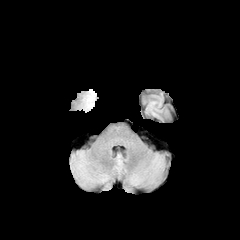
FLAIR MRI.
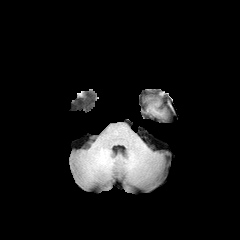
Same slice, T1-weighted MR.
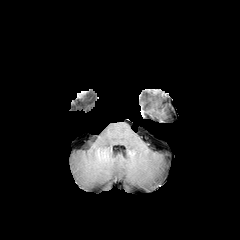
Same slice, post-contrast T1-weighted magnetic resonance.
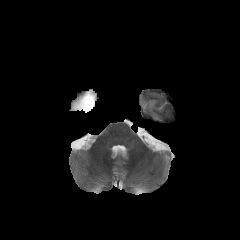
Same slice, T2-weighted MR.
Image size 240x240, Brain
Non-enhancing tumor core: bounding box 77:94:93:107.
Edema: bounding box 85:90:96:104.